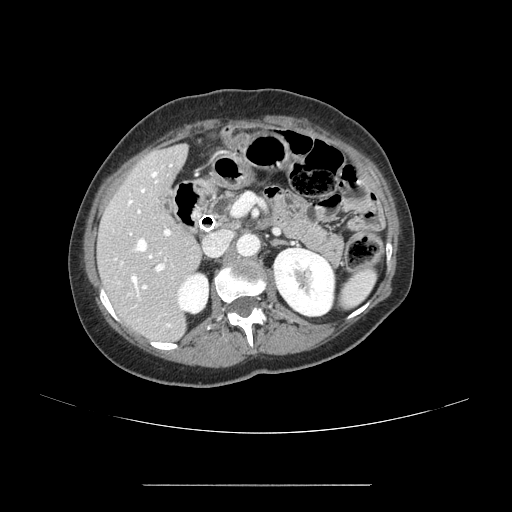 512x512 px, Abdomen, CT slice
pancreas:
  - bbox(209, 193, 237, 223)